CT slice 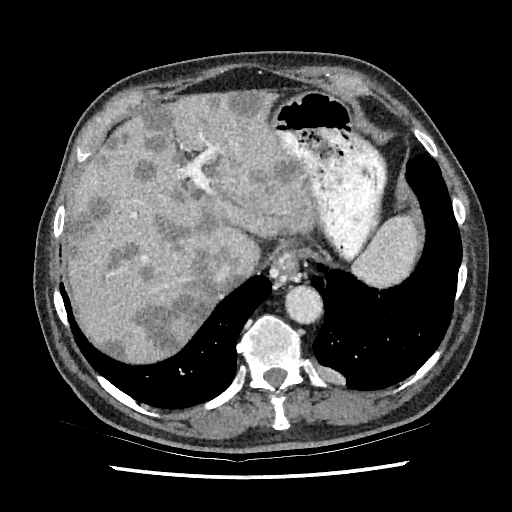

<segmentation>
  <liver_lesion>69,194,113,259; 228,92,264,117; 166,185,185,206; 106,241,138,270; 101,337,125,358; 134,159,158,181; 153,208,228,252; 99,133,127,164; 136,249,234,352; 140,268,153,280; 143,107,175,152; 250,158,301,193; 278,226,289,234</liver_lesion>
  <liver>67,92,315,360</liver>
</segmentation>